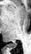

Medial temporal lobe. Image size 31x54. MRI.
posterior_hippocampus:
  - [x1=7, y1=44, x2=17, y2=47]